Computed tomography.

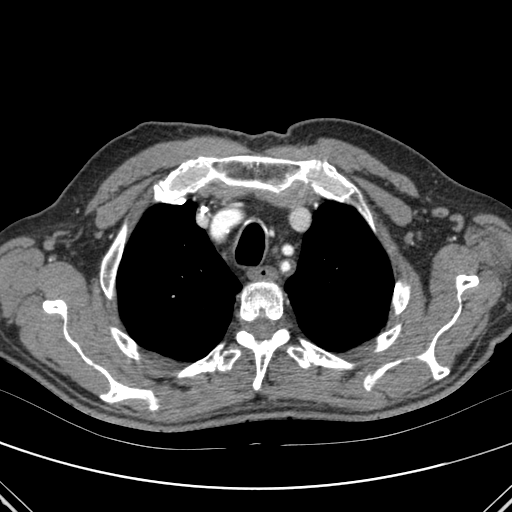

bone: rect(287, 339, 353, 369); rect(456, 274, 478, 301); rect(154, 156, 357, 204); rect(359, 209, 374, 229); rect(364, 360, 399, 390); rect(236, 328, 289, 389); rect(375, 325, 400, 351); rect(177, 344, 240, 377); rect(419, 308, 460, 379); rect(95, 364, 158, 409); rect(110, 327, 139, 358); rect(100, 223, 126, 298); rect(42, 299, 93, 364); rect(393, 281, 409, 314); rect(240, 281, 282, 321) | lung: rect(284, 201, 394, 351); rect(116, 200, 241, 361)